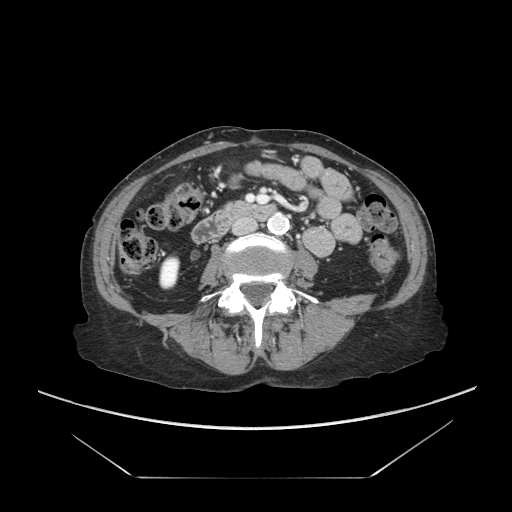
Computed tomography
The pancreas appears at 220,200,246,210.